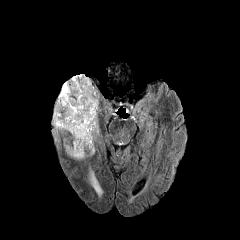
FLAIR MRI.
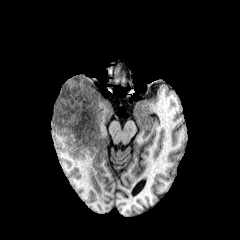
T1-weighted MRI.
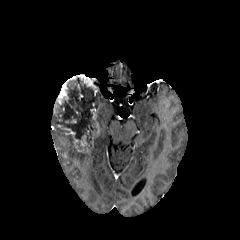
Post-contrast T1-weighted MR image.
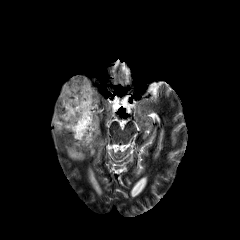
T2-weighted magnetic resonance of the same slice.
Image size 240x240; Brain
{
  "non-enhancing_tumor_core": [
    "rect(51, 76, 100, 151)"
  ],
  "edema": [
    "rect(64, 146, 84, 159)",
    "rect(88, 168, 102, 196)"
  ],
  "enhancing_tumor": [
    "rect(62, 128, 79, 147)",
    "rect(80, 135, 89, 147)",
    "rect(56, 76, 75, 104)",
    "rect(77, 75, 93, 87)",
    "rect(92, 121, 99, 136)"
  ]
}